FLAIR MRI.
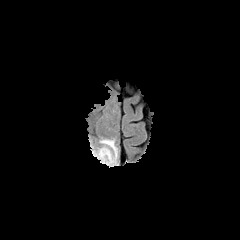
T1-weighted MRI.
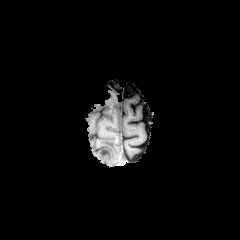
Post-contrast T1-weighted magnetic resonance.
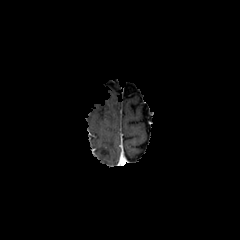
T2-weighted MRI.
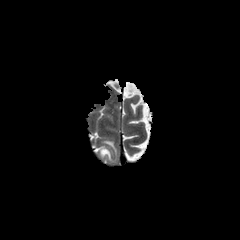
Brain.
edema: bbox(99, 148, 110, 157); bbox(101, 139, 115, 150)